Lower abdomen | CT 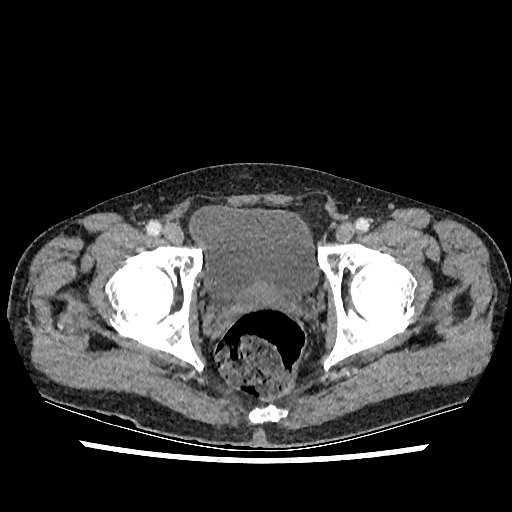

Urinary bladder: bounding box region(191, 203, 319, 326).